CT slice. 512x512 px.
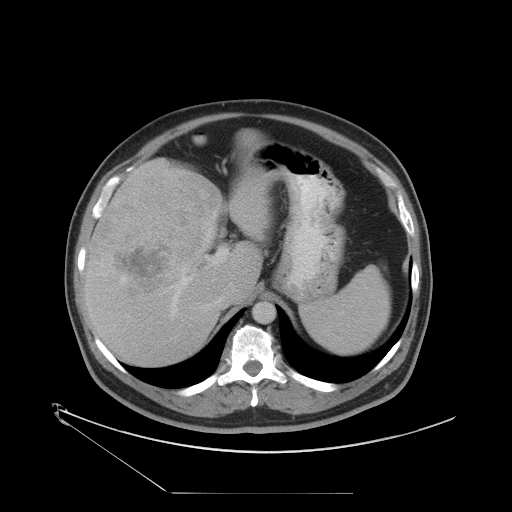 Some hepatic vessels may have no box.
liver tumor: 91:159:222:297 | hepatic vessel: 159:294:161:295, 167:277:192:318, 205:248:227:264, 126:314:129:316, 216:300:218:302, 196:316:197:318, 207:240:209:243, 200:304:212:308